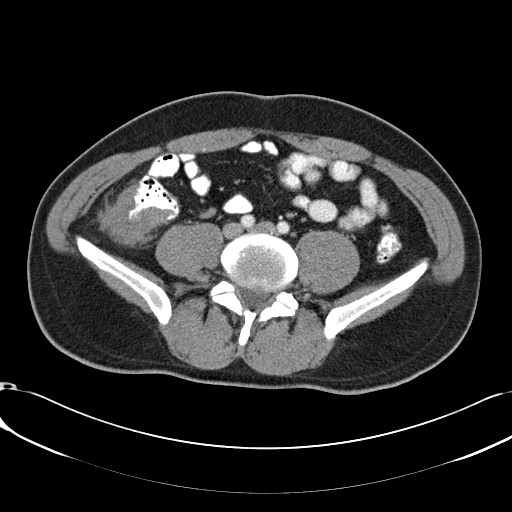
512x512. CT scan slice.
colon tumor: [x1=102, y1=184, x2=168, y2=243]